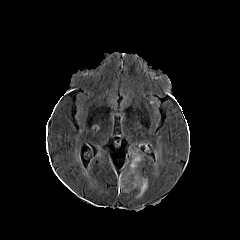
FLAIR magnetic resonance.
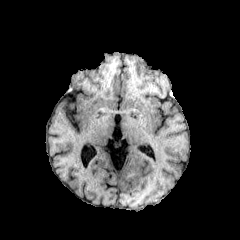
T1-weighted MR.
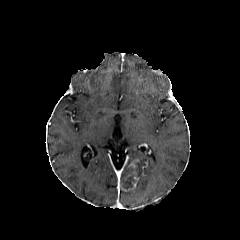
Same slice, post-contrast T1-weighted MR image.
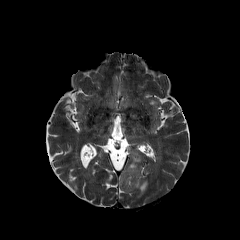
Same slice, T2-weighted MR.
<segmentation>
  <edema>{"x1": 129, "y1": 149, "x2": 144, "y2": 159}, {"x1": 135, "y1": 178, "x2": 148, "y2": 197}, {"x1": 153, "y1": 147, "x2": 161, "y2": 175}</edema>
  <non-enhancing_tumor_core>{"x1": 122, "y1": 175, "x2": 135, "y2": 189}, {"x1": 136, "y1": 157, "x2": 147, "y2": 176}</non-enhancing_tumor_core>
  <enhancing_tumor>{"x1": 120, "y1": 159, "x2": 140, "y2": 192}</enhancing_tumor>
</segmentation>